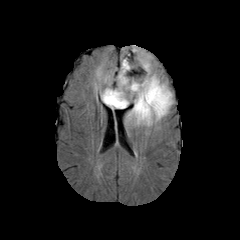
FLAIR magnetic resonance.
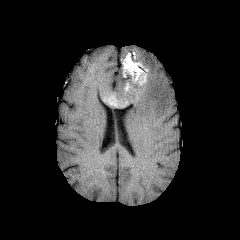
Same slice, T1-weighted magnetic resonance.
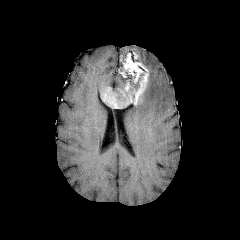
Post-contrast T1-weighted MRI.
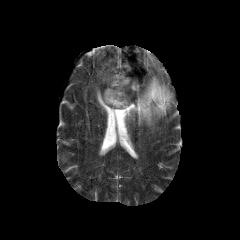
T2-weighted MR image.
240x240
{"edema": ["[125, 54, 173, 126]", "[98, 70, 120, 96]"], "non-enhancing_tumor_core": ["[112, 54, 147, 102]"], "enhancing_tumor": ["[102, 72, 148, 108]", "[121, 63, 130, 77]"]}